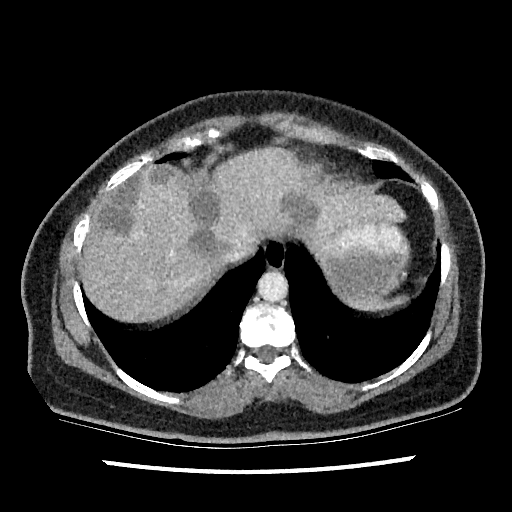
CT image
{"hepatic_lesion": ["l=281, t=194, r=319, b=236", "l=97, t=175, r=140, b=233", "l=151, t=164, r=174, b=183", "l=180, t=172, r=228, b=257"], "liver": ["l=82, t=164, r=227, b=322", "l=97, t=188, r=117, b=215", "l=206, t=147, r=403, b=249"]}